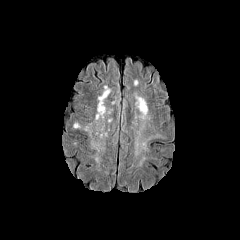
FLAIR magnetic resonance.
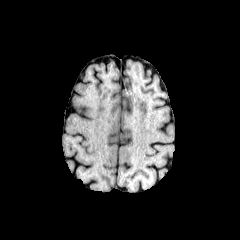
Same slice, T1-weighted MR image.
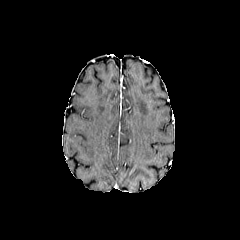
Post-contrast T1-weighted MRI of the same slice.
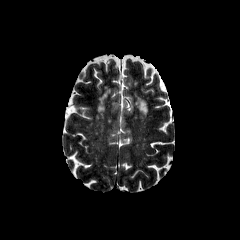
Same slice, T2-weighted MR image.
Findings:
* edema: (left=98, top=91, right=111, bottom=118)